Brain | Slice 68/155 | Image size 240x240
FLAIR magnetic resonance.
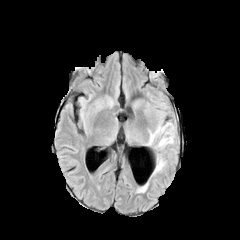
T1-weighted MRI.
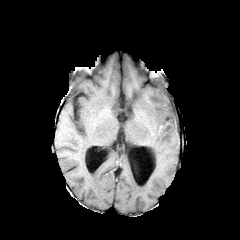
Post-contrast T1-weighted MR image.
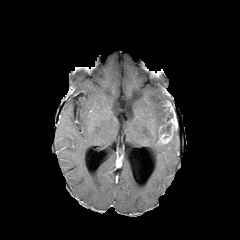
T2-weighted MR image.
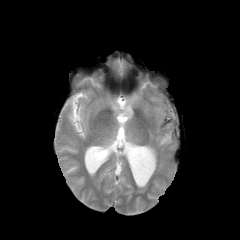
The non-enhancing tumor core is at 158, 134, 170, 144. 3 edema regions appear at 147, 110, 176, 149; 152, 154, 165, 174; 136, 181, 148, 192.